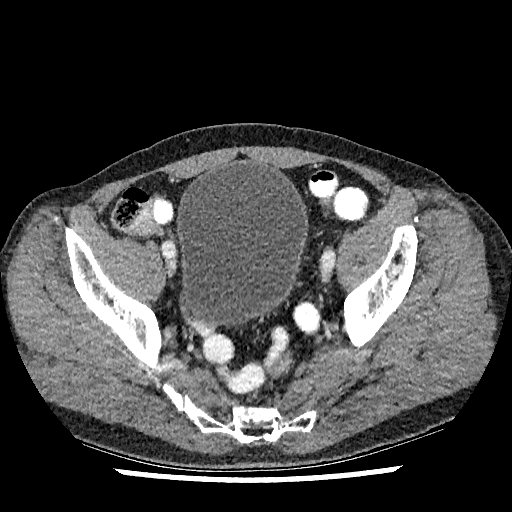
CT image. 512x512. Lower abdomen. urinary bladder: 179:163:305:326